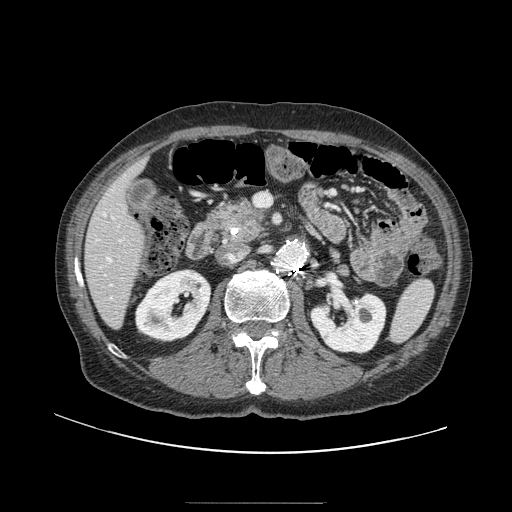

CT, Image size 512x512
The pancreatic tumor appears at (237, 210, 261, 221). 2 pancreas regions are located at (331, 249, 349, 275), (209, 199, 270, 242).